Abdomen | Computed tomography | 512x512 px | Slice 441/917 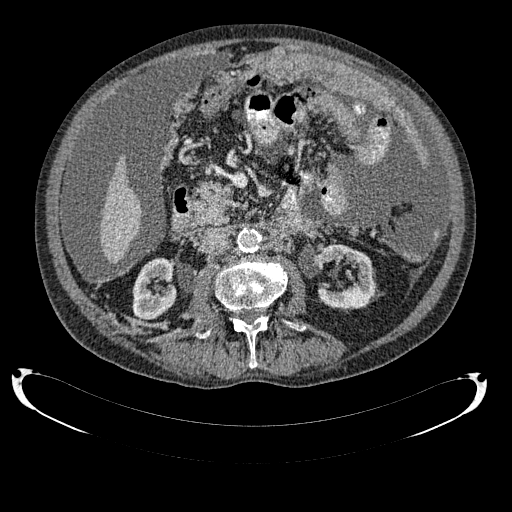

kidney:
  - (x1=133, y1=258, x2=175, y2=319)
  - (x1=314, y1=245, x2=375, y2=308)
liver:
  - (x1=101, y1=156, x2=141, y2=262)